CT.
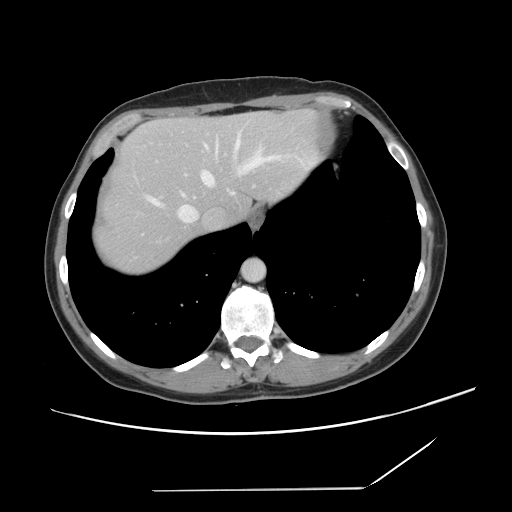 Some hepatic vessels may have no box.
10 hepatic vessel regions are bounded by <box>295,155,302,163</box>, <box>202,142,207,148</box>, <box>215,136,217,155</box>, <box>178,205,197,222</box>, <box>236,146,288,175</box>, <box>233,130,241,163</box>, <box>181,192,184,196</box>, <box>201,171,213,186</box>, <box>228,190,233,194</box>, <box>146,197,159,204</box>.